CT slice; Field of view 328 mm wide, 0.80 mm slice spacing; Slice 418/751; 512x512 px
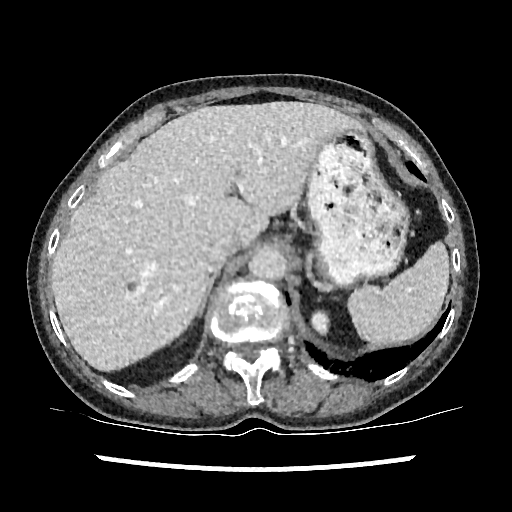
The hepatic lesion lies within [127,283,134,291]. The liver is bounded by [53,103,362,370].